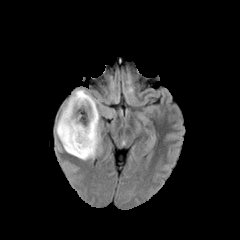
FLAIR MRI.
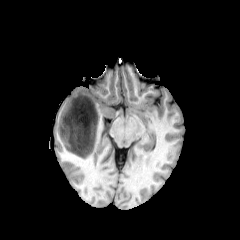
T1-weighted MR image.
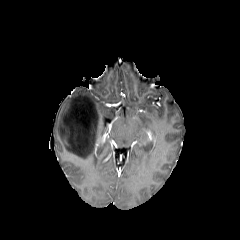
Post-contrast T1-weighted MRI.
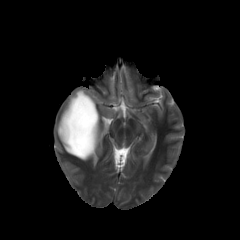
T2-weighted MR.
<segmentation>
  <non-enhancing_tumor_core><bbox>62, 94, 99, 156</bbox></non-enhancing_tumor_core>
  <edema><bbox>56, 88, 115, 154</bbox>, <bbox>72, 144, 102, 160</bbox></edema>
</segmentation>